T2-weighted MR.
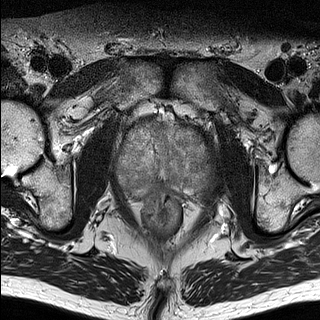
ADC MR.
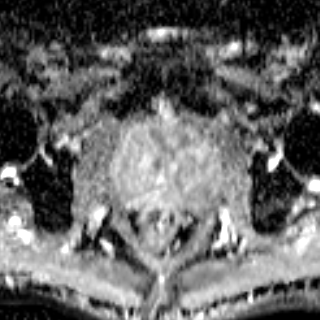
320x320 px
The prostate transition zone is at [114,118,223,204].